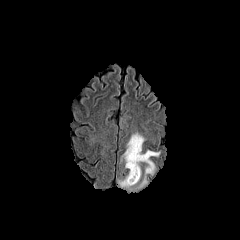
FLAIR MRI.
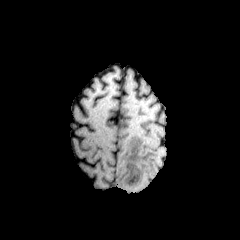
T1-weighted MR image of the same slice.
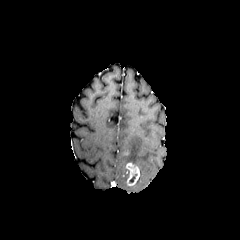
Post-contrast T1-weighted MR image.
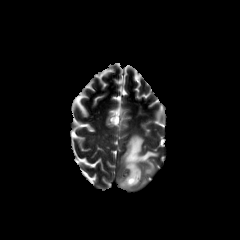
T2-weighted magnetic resonance.
Head
<segmentation>
  <edema>117:175:147:192, 122:135:157:174</edema>
  <enhancing_tumor>125:162:140:185</enhancing_tumor>
</segmentation>